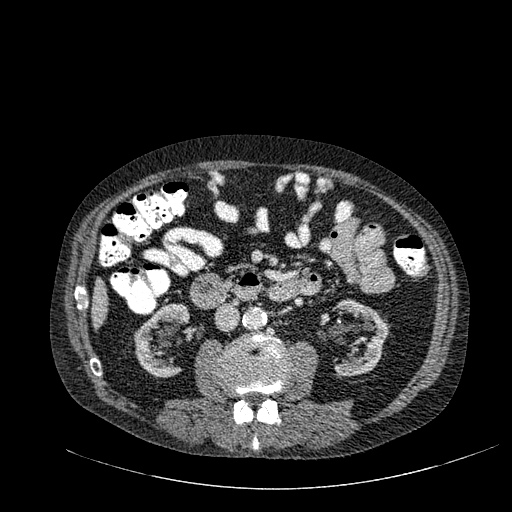 Image size 512x512; CT scan slice; Liver

Liver — 92,278,106,328.
Kidney — 329,301,389,377; 182,327,196,340; 320,313,329,324; 134,303,189,377; 316,331,325,340.